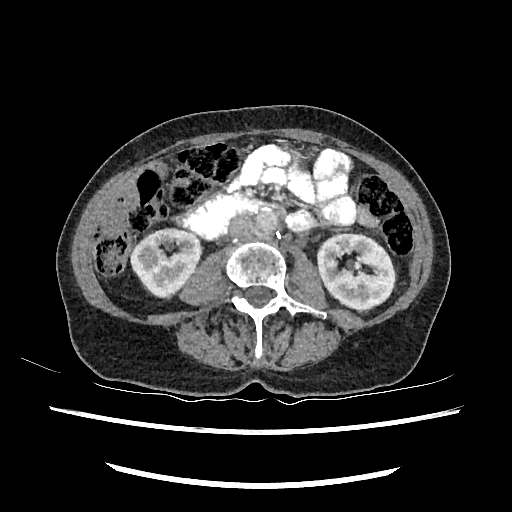
CT scan slice
Kidney: bounding box box(318, 233, 394, 308); box(131, 228, 200, 295).